Image width 37 mm; Magnetic resonance 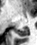
Posterior hippocampus = left=16, top=29, right=27, bottom=36.